FLAIR MR image.
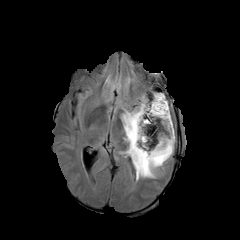
T1-weighted MR.
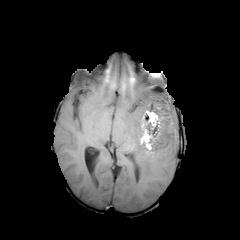
Post-contrast T1-weighted MRI.
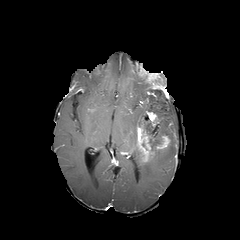
T2-weighted MRI.
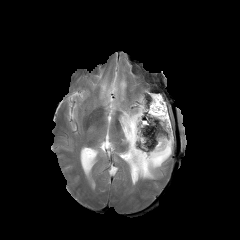
240x240
enhancing tumor: 140 148 149 162, 136 127 146 141, 156 136 169 148 | edema: 101 76 175 183 | non-enhancing tumor core: 125 110 165 155